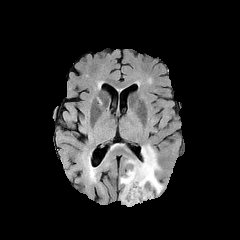
FLAIR magnetic resonance.
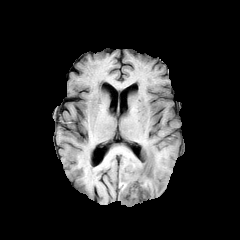
T1-weighted MR image.
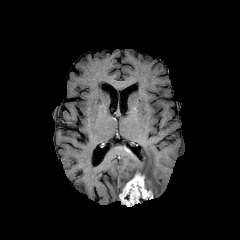
Same slice, post-contrast T1-weighted MRI.
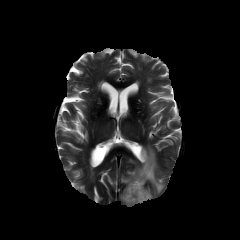
Same slice, T2-weighted MRI.
Brain. Image size 240x240.
Edema at rect(120, 144, 163, 194).
Enhancing tumor at rect(119, 172, 152, 206).